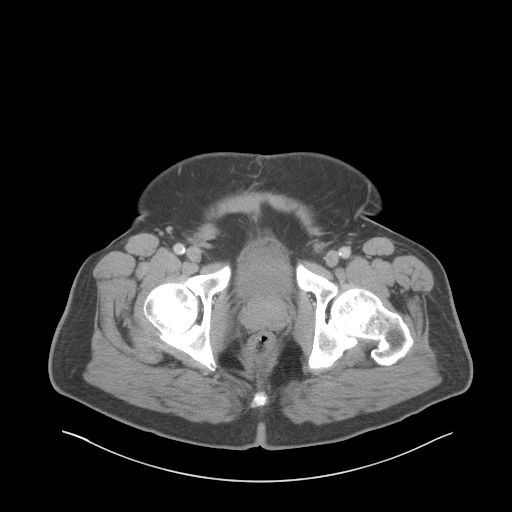
Pelvis | Image size 512x512 | CT image
Urinary bladder — [x1=234, y1=263, x2=292, y2=305].